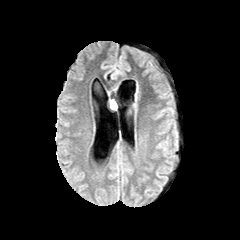
FLAIR magnetic resonance.
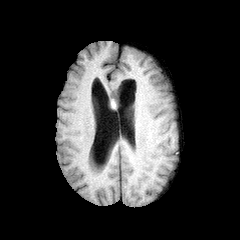
Same slice, T1-weighted MR image.
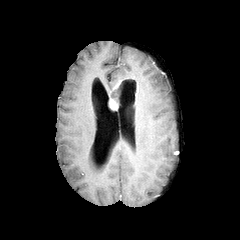
Same slice, post-contrast T1-weighted MR.
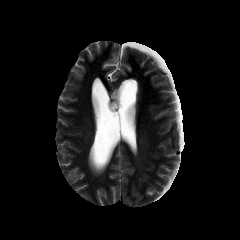
T2-weighted MR image.
240x240 px. Brain.
The enhancing tumor is bounded by {"x1": 109, "y1": 99, "x2": 117, "y2": 109}.